Field of view 434 mm wide, 1.00 mm slice spacing. Slice 514/605. 512x512 px. Computed tomography.
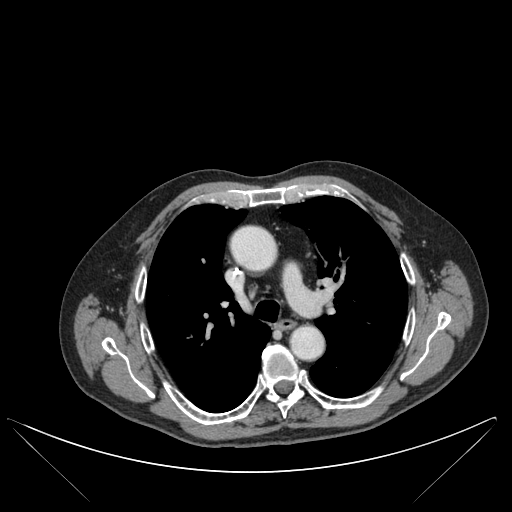

8 bone regions appear at <box>135,267,146,301</box>, <box>238,187,291,206</box>, <box>141,324,153,351</box>, <box>164,345,381,424</box>, <box>102,337,154,397</box>, <box>403,310,415,343</box>, <box>401,312,450,379</box>, <box>401,254,414,283</box>. 2 lung regions appear at <box>280,196,407,397</box>, <box>147,204,278,412</box>.